Slice 553/630, CT image 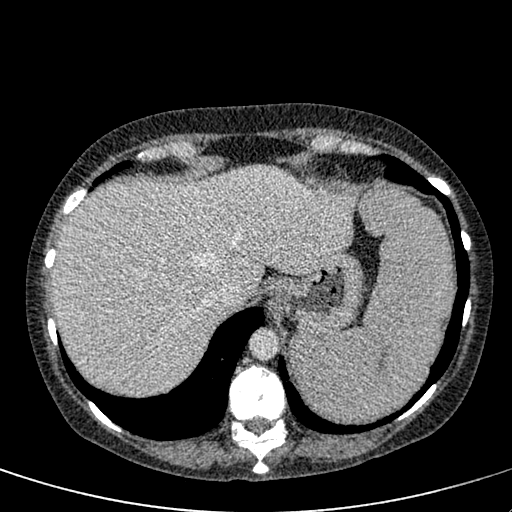
Liver at left=55, top=167, right=359, bottom=395.